FLAIR MRI.
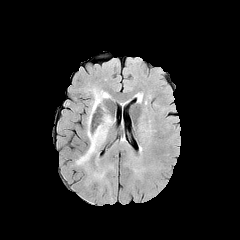
T1-weighted magnetic resonance.
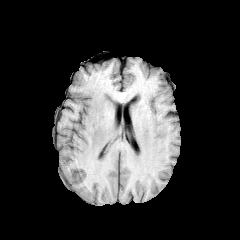
Post-contrast T1-weighted MRI.
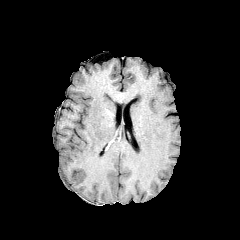
T2-weighted MR image.
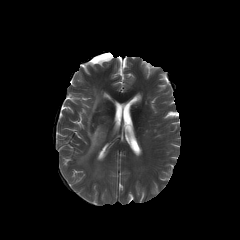
The edema is located at box=[76, 87, 113, 164].